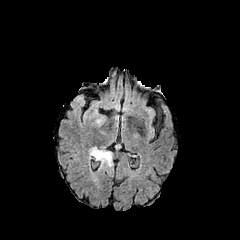
FLAIR MRI.
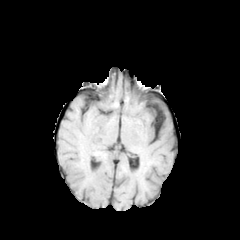
T1-weighted MR.
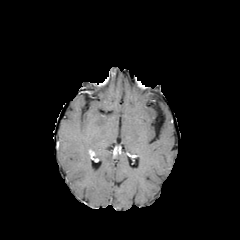
Same slice, post-contrast T1-weighted MR.
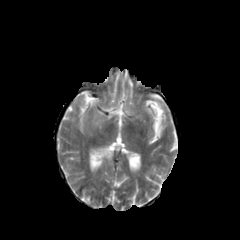
Same slice, T2-weighted magnetic resonance.
Brain; Image size 240x240
Segmented structures:
• edema: rect(88, 146, 113, 169); rect(92, 108, 106, 126)